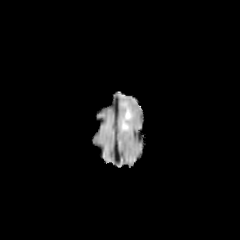
FLAIR magnetic resonance.
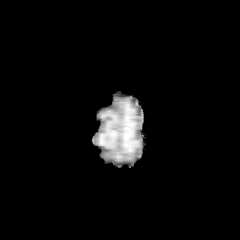
T1-weighted MR.
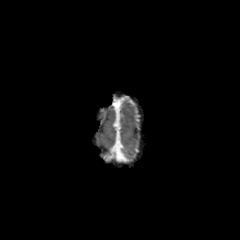
Same slice, post-contrast T1-weighted MRI.
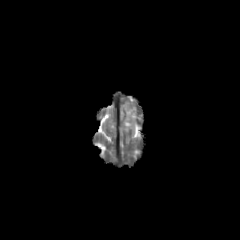
T2-weighted MR image of the same slice.
240x240
edema:
  - 121:111:133:128